Head
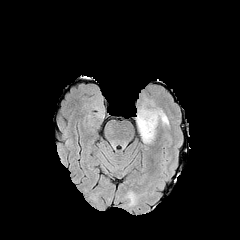
FLAIR magnetic resonance.
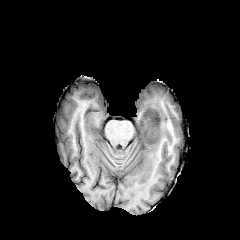
T1-weighted magnetic resonance of the same slice.
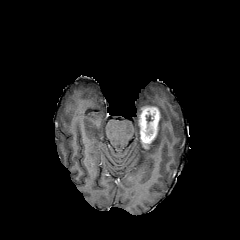
Post-contrast T1-weighted MRI.
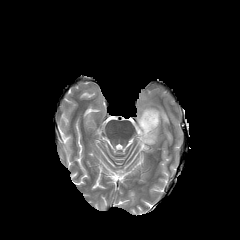
T2-weighted MR of the same slice.
{
  "enhancing_tumor": [
    "box(139, 107, 159, 147)"
  ],
  "non-enhancing_tumor_core": [
    "box(146, 113, 153, 129)"
  ],
  "edema": [
    "box(159, 110, 168, 125)",
    "box(135, 109, 141, 127)"
  ]
}